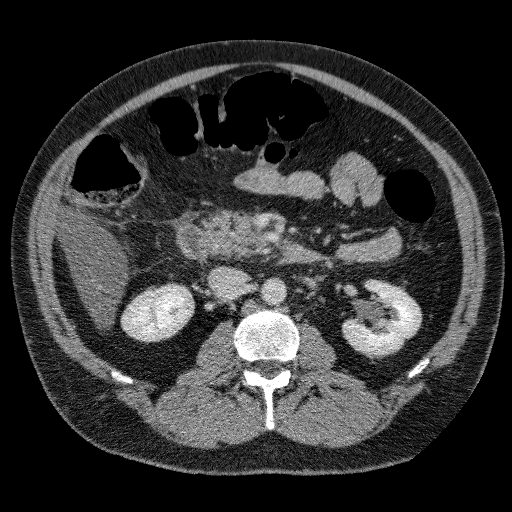 Computed tomography.
The liver appears at bbox=[58, 208, 126, 324]. 2 kidney regions appear at bbox=[123, 286, 191, 339]; bbox=[344, 281, 419, 352].